Image size 512x512; CT slice; Abdomen
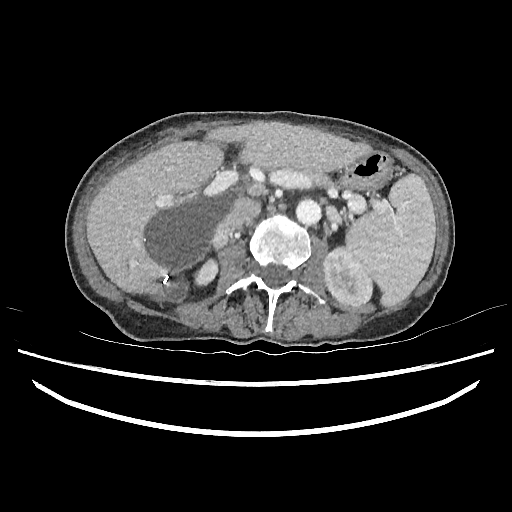 <segmentation>
  <kidney>196:260:217:284, 323:249:372:304</kidney>
  <focal_liver_lesion>144:191:232:301</focal_liver_lesion>
  <liver>225:187:239:203, 87:123:368:301</liver>
</segmentation>